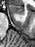

35x47. MR. Medial temporal lobe. {
  "anterior_hippocampus": [
    "<box>9,5,23,14</box>"
  ]
}